T2-weighted MR image.
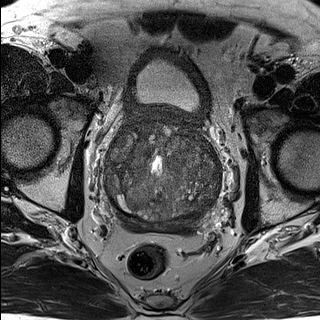
ADC MR image.
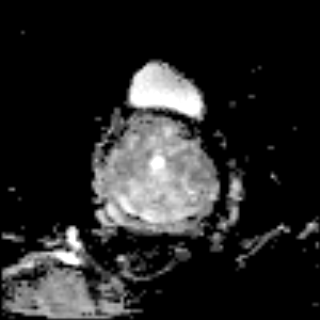
Prostate transition zone: 106 118 217 221.
Prostate peripheral zone: 167 209 208 221, 117 211 142 221.